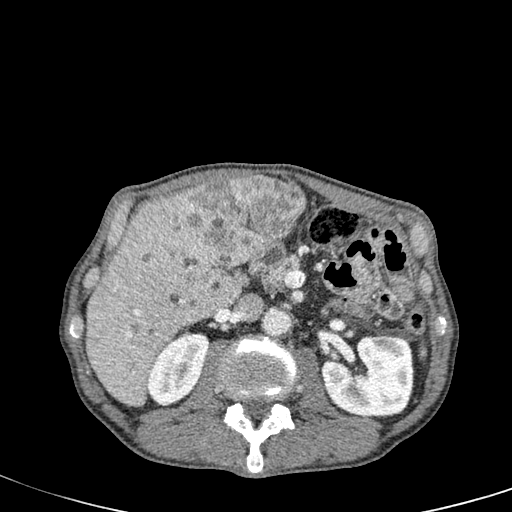
CT.
The liver is bounded by 86,190,239,406. 2 hepatic lesion regions are bounded by 186,175,305,267; 187,273,207,282. 2 kidney regions are bounded by 146,334,208,404; 322,337,412,415.